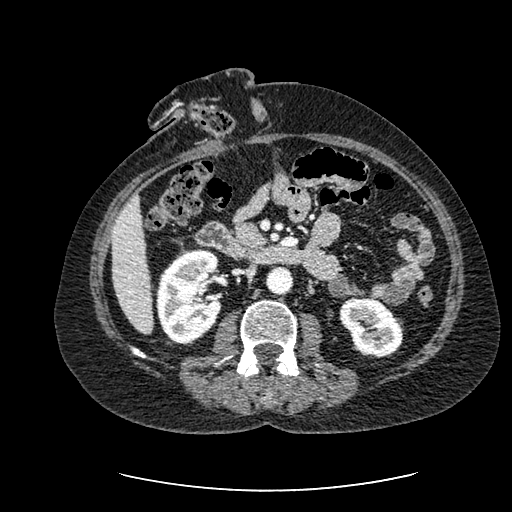

512x512. CT slice. kidney: (340,299,401,356), (157,250,220,343) | liver: (112,193,153,334)